Slice 58/83. Abdomen. CT scan slice.

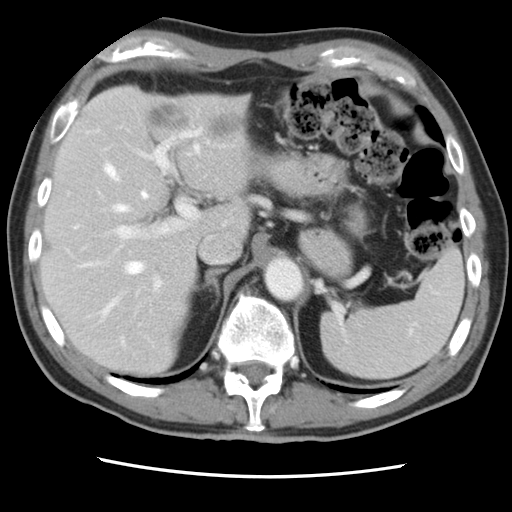

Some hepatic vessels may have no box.
liver tumor: box(177, 118, 187, 125); box(211, 116, 242, 135); box(150, 104, 178, 126) | [15/16] hepatic vessel: box(180, 128, 201, 137); box(155, 279, 161, 288); box(179, 198, 196, 216); box(142, 143, 168, 173); box(195, 145, 198, 151); box(127, 261, 143, 273); box(159, 224, 168, 233); box(118, 226, 138, 238); box(117, 205, 127, 210); box(75, 225, 78, 227); box(101, 300, 114, 314); box(122, 339, 124, 343); box(105, 164, 118, 180); box(142, 192, 146, 197); box(82, 263, 89, 266)